FLAIR magnetic resonance.
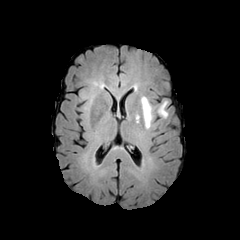
T1-weighted MRI.
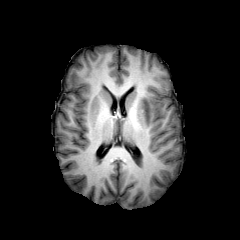
Post-contrast T1-weighted MRI.
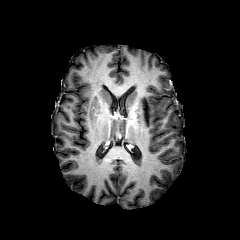
T2-weighted MR.
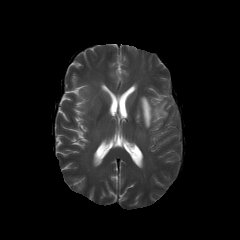
Head
Segmented structures:
- edema: (136,96,167,129)